Image size 512x512, Abdomen, CT slice
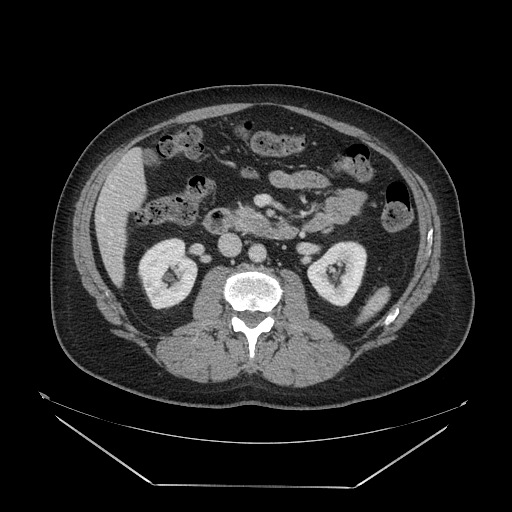 The pancreas appears at (left=239, top=209, right=264, bottom=228). The pancreatic tumor lies within (left=247, top=217, right=268, bottom=235).